FLAIR MR.
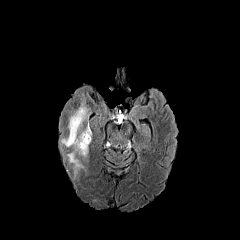
T1-weighted MRI.
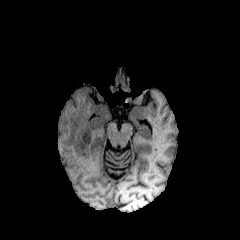
Post-contrast T1-weighted MR image.
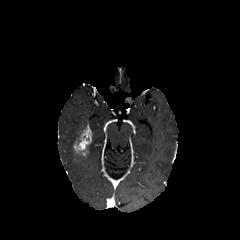
T2-weighted MRI.
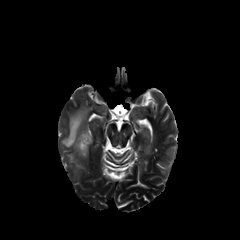
240x240 px. Head.
edema:
  - [x1=59, y1=97, x2=91, y2=178]
enhancing_tumor:
  - [x1=73, y1=124, x2=91, y2=156]